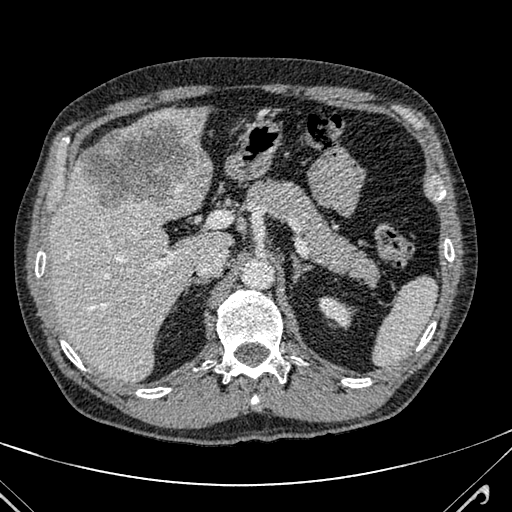

CT slice
Focal liver lesion: bounding box (x1=78, y1=111, x2=210, y2=209).
Liver: bounding box (x1=159, y1=108, x2=206, y2=148), (x1=49, y1=159, x2=231, y2=381), (x1=117, y1=115, x2=150, y2=132).